CT slice | Liver | Image width 387 mm 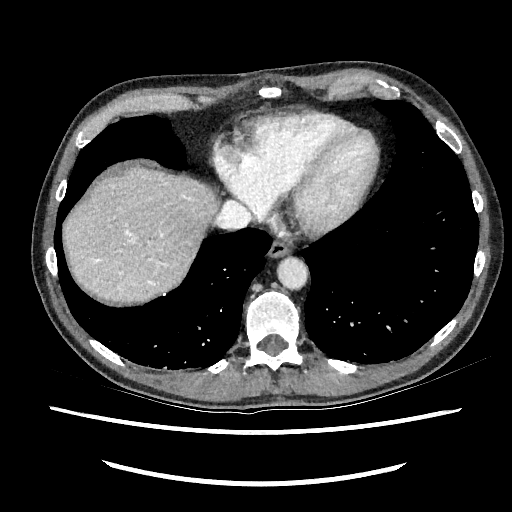 The liver lies within (65,166,218,302).